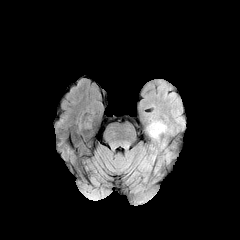
FLAIR MR image.
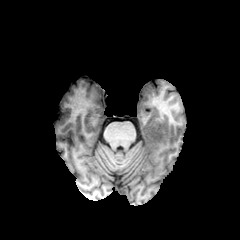
T1-weighted MRI.
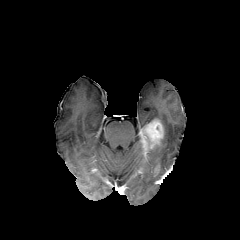
Same slice, post-contrast T1-weighted MR.
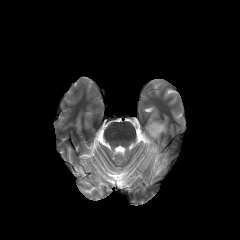
T2-weighted MR of the same slice.
Head
Enhancing tumor — left=142, top=119, right=163, bottom=154; left=153, top=165, right=159, bottom=176.